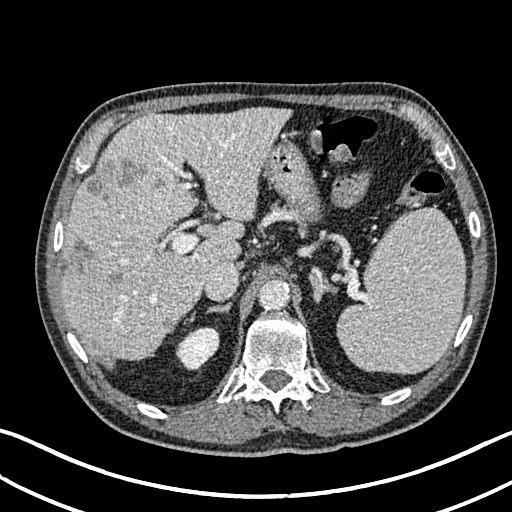
Image size 512x512; Computed tomography; Abdomen

Focal liver lesion — bbox(103, 348, 111, 357); bbox(70, 238, 93, 275); bbox(162, 315, 174, 329); bbox(108, 273, 126, 284); bbox(154, 179, 164, 188); bbox(92, 342, 101, 350); bbox(87, 179, 108, 201); bbox(98, 158, 147, 187).
Kidney — bbox(177, 328, 218, 368).
Liver — bbox(63, 107, 291, 366).